Medial temporal lobe. Image width 35 mm. MRI. Slice 23/34. 35x55 px. 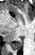

posterior_hippocampus:
  - bbox=[11, 38, 22, 49]